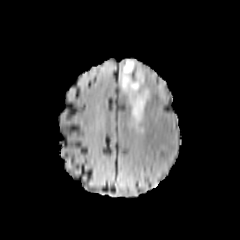
FLAIR MR image.
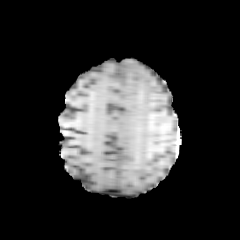
Same slice, T1-weighted MR.
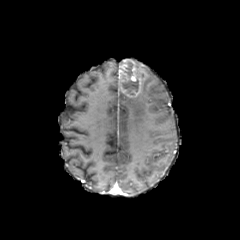
Same slice, post-contrast T1-weighted MR image.
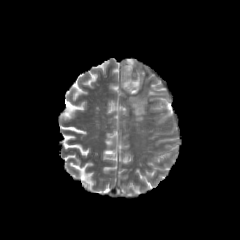
T2-weighted MR image.
Enhancing tumor at {"x1": 119, "y1": 59, "x2": 141, "y2": 96}.
Non-enhancing tumor core at {"x1": 125, "y1": 62, "x2": 132, "y2": 77}, {"x1": 121, "y1": 79, "x2": 139, "y2": 95}.
Edema at {"x1": 137, "y1": 63, "x2": 146, "y2": 83}, {"x1": 129, "y1": 88, "x2": 149, "y2": 119}.